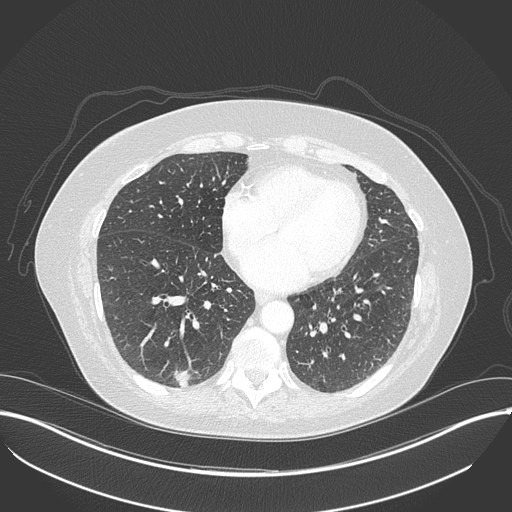
Thorax | CT image
The lung tumor lies within [168, 364, 191, 387].